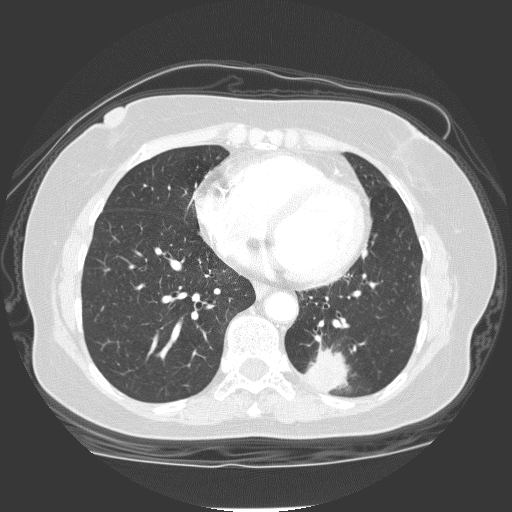 Thorax; Computed tomography
The lung tumor is bounded by [x1=305, y1=348, x2=348, y2=391].